35x51 px; Slice 29/35; Hippocampus; MR image 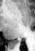 Posterior hippocampus: (13, 40, 20, 42).